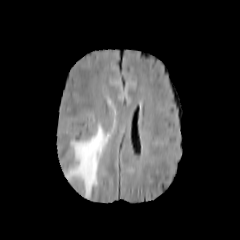
FLAIR MR image.
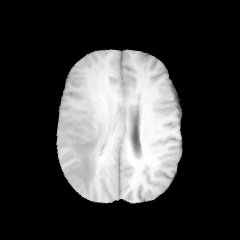
T1-weighted MRI.
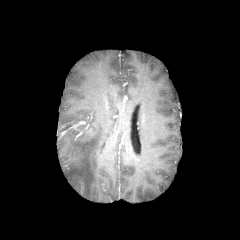
Post-contrast T1-weighted MR image.
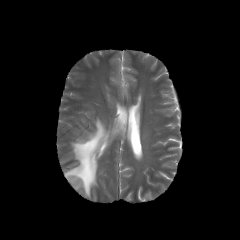
Same slice, T2-weighted MRI.
The edema is located at {"x1": 65, "y1": 119, "x2": 109, "y2": 197}.